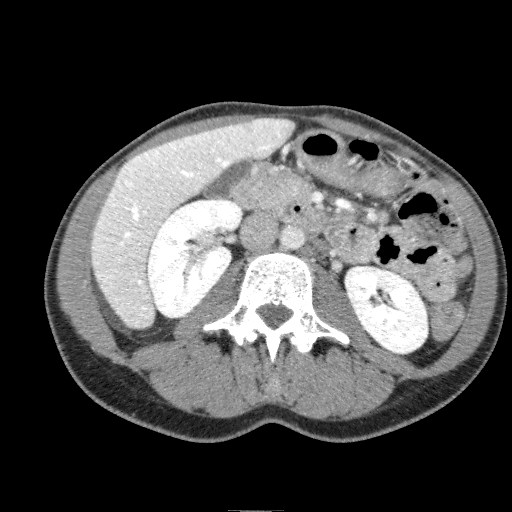
CT slice | Image size 512x512
Annotated regions:
- liver: box(91, 117, 294, 329)
- kidney: box(345, 267, 427, 352); box(148, 200, 241, 317)